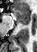
MRI slice

The anterior hippocampus appears at 14, 10, 28, 21. The posterior hippocampus is at 20, 22, 28, 25.